512x512; Computed tomography

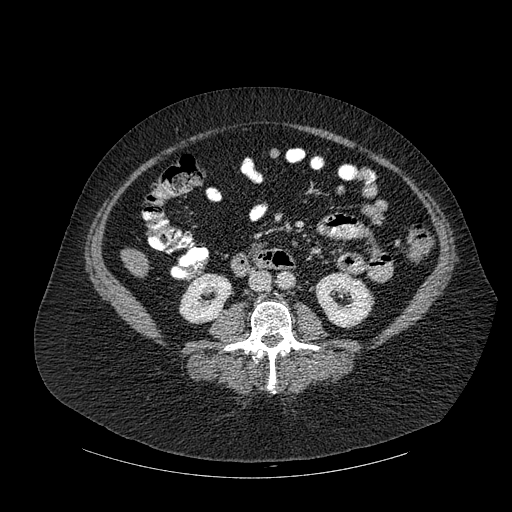 liver:
  - (121, 249, 149, 277)
bone:
  - (224, 302, 318, 392)
kidney:
  - (180, 274, 230, 322)
  - (316, 273, 371, 327)